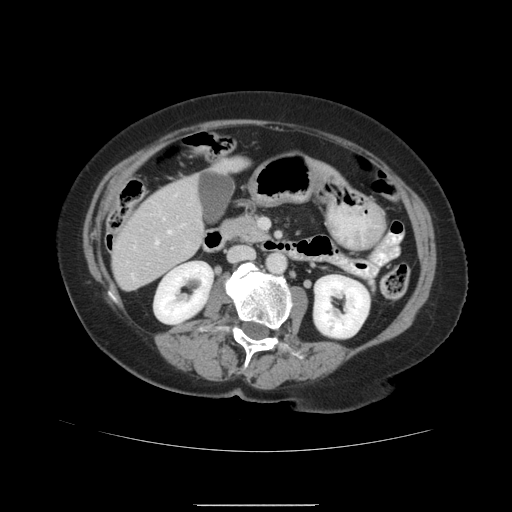

CT slice

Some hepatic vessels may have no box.
hepatic_vessel:
  - left=132, top=274, right=136, bottom=281
  - left=134, top=245, right=135, bottom=247
  - left=163, top=218, right=165, bottom=219
  - left=168, top=230, right=172, bottom=233
  - left=155, top=240, right=159, bottom=245